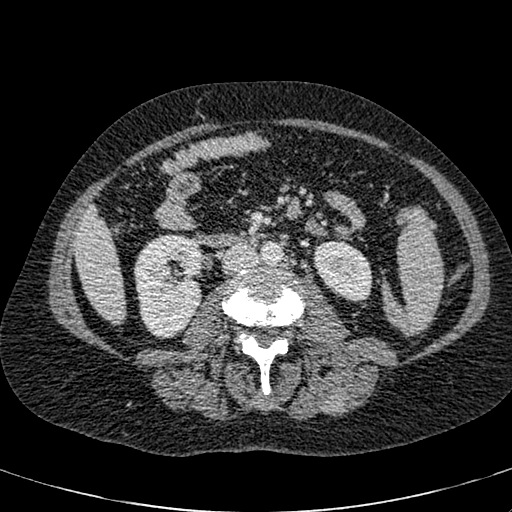
512x512, Computed tomography, Abdomen
2 kidney regions appear at 314:241:371:300, 134:235:202:336. The liver is located at 75:204:124:320.